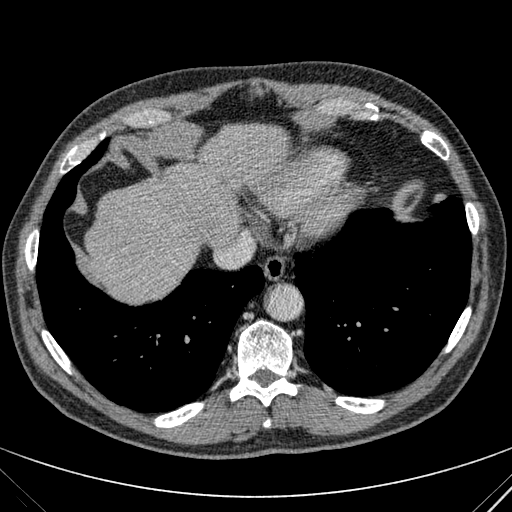
Abdomen; CT
{"liver": [{"x1": 86, "y1": 124, "x2": 286, "y2": 300}]}